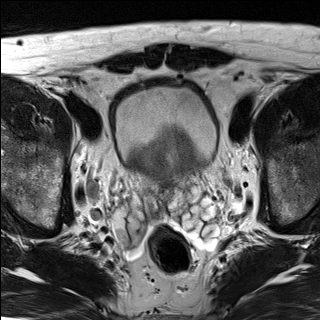
T2-weighted magnetic resonance.
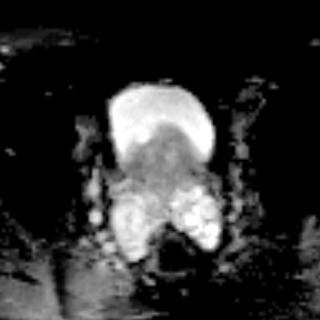
ADC MRI of the same slice.
Pelvis.
prostate transition zone: bbox(145, 141, 182, 177)